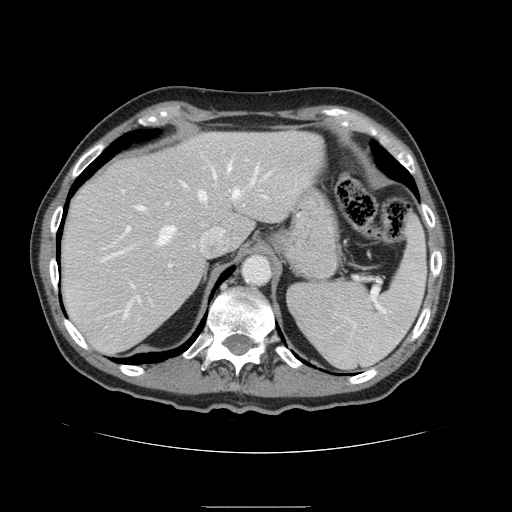 CT image, Liver
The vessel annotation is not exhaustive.
Largest 15 of 16 hepatic vessel regions at (x1=126, y1=226, x2=130, y2=231), (x1=266, y1=174, x2=268, y2=175), (x1=135, y1=295, x2=139, y2=300), (x1=136, y1=205, x2=144, y2=209), (x1=207, y1=213, x2=216, y2=214), (x1=251, y1=166, x2=257, y2=182), (x1=199, y1=190, x2=206, y2=200), (x1=213, y1=168, x2=215, y2=176), (x1=182, y1=182, x2=185, y2=185), (x1=200, y1=226, x2=228, y2=256), (x1=228, y1=164, x2=231, y2=171), (x1=125, y1=305, x2=129, y2=317), (x1=157, y1=226, x2=175, y2=244), (x1=233, y1=188, x2=240, y2=198), (x1=105, y1=251, x2=122, y2=258).